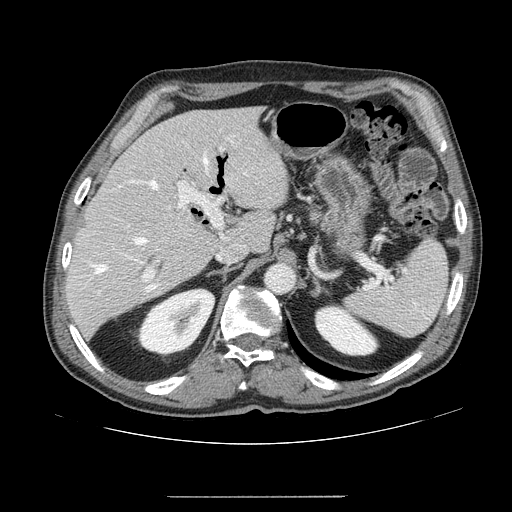
Image size 512x512. CT.

<segmentation>
  <pancreas>{"x1": 303, "y1": 204, "x2": 328, "y2": 228}</pancreas>
</segmentation>